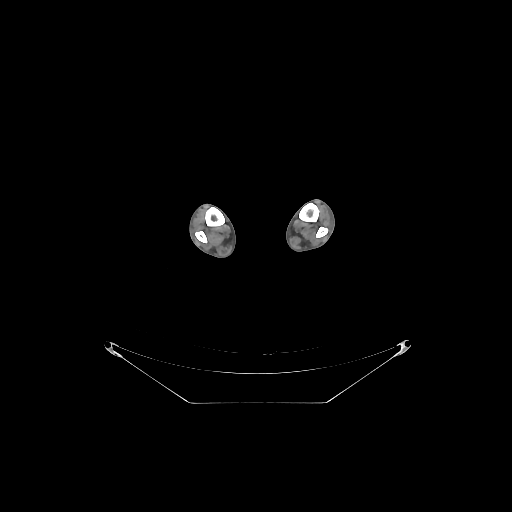
CT
Annotated regions:
* bone: (left=299, top=203, right=319, bottom=221), (left=316, top=227, right=327, bottom=237), (left=195, top=231, right=207, bottom=242), (left=205, top=207, right=224, bottom=226)